Computed tomography. 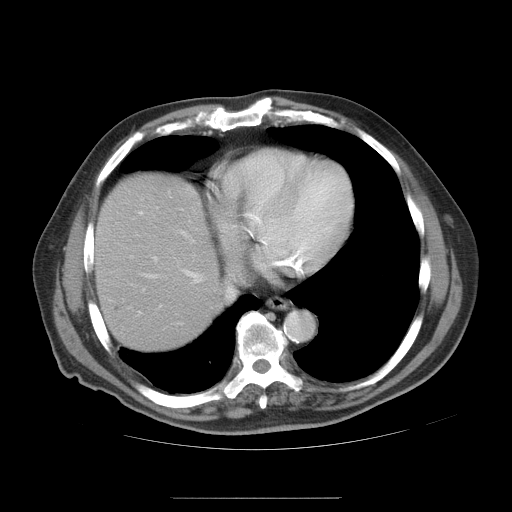 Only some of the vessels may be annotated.
hepatic vessel: bbox(153, 257, 156, 260); bbox(178, 323, 182, 323); bbox(183, 269, 202, 282); bbox(137, 311, 141, 314); bbox(140, 211, 142, 214); bbox(144, 274, 157, 277); bbox(129, 306, 131, 308); bbox(143, 289, 144, 291)